FLAIR MR.
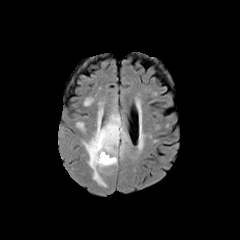
T1-weighted magnetic resonance.
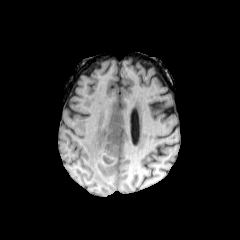
Post-contrast T1-weighted magnetic resonance.
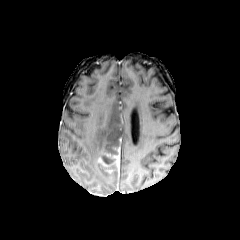
T2-weighted MR image.
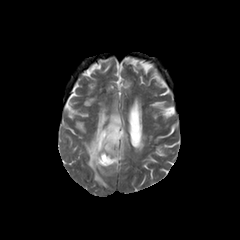
Brain.
Findings:
- non-enhancing tumor core: left=99, top=145, right=120, bottom=164
- edema: left=82, top=103, right=129, bottom=187
- enhancing tumor: left=96, top=147, right=120, bottom=174